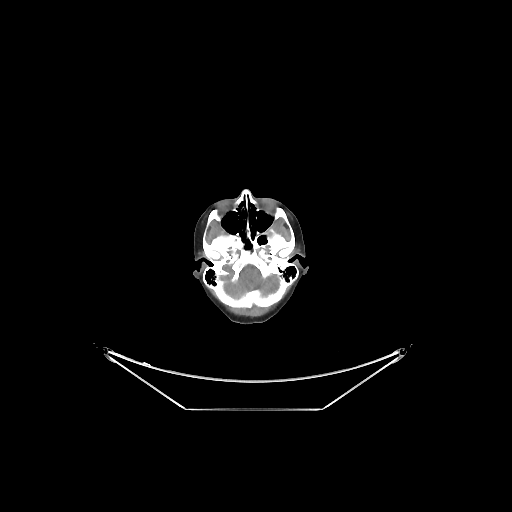

512x512 px | CT slice

The brain lies within left=219, top=263, right=280, bottom=299.